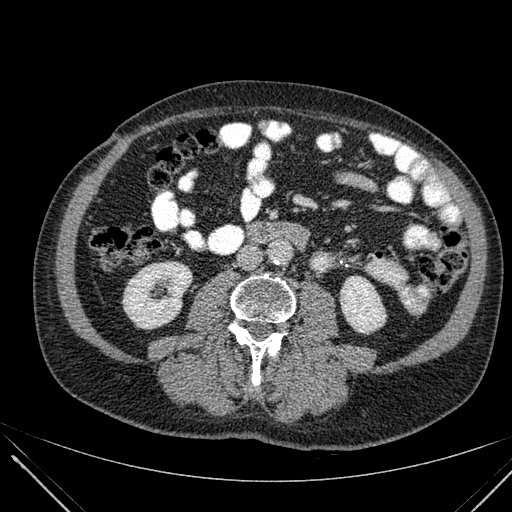

CT slice
2 kidney regions are located at 123,262,191,328; 340,276,385,332.